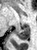
MRI slice. Image size 37x50.
posterior_hippocampus:
  - (left=14, top=25, right=30, bottom=40)